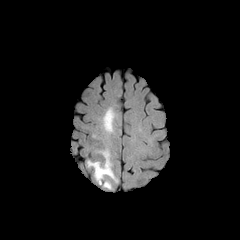
FLAIR magnetic resonance.
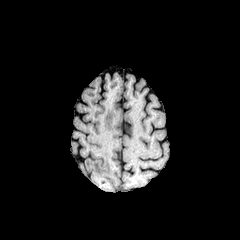
T1-weighted MR.
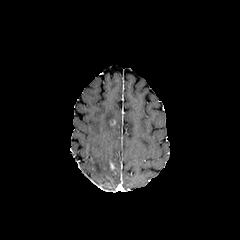
Post-contrast T1-weighted MR of the same slice.
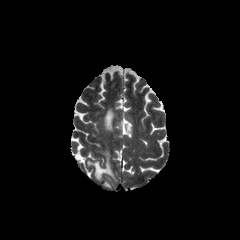
Same slice, T2-weighted MRI.
Head.
* edema: box=[99, 107, 117, 132]; box=[87, 150, 118, 185]